T2-weighted MR image.
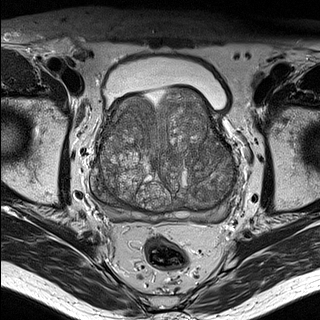
ADC MR image.
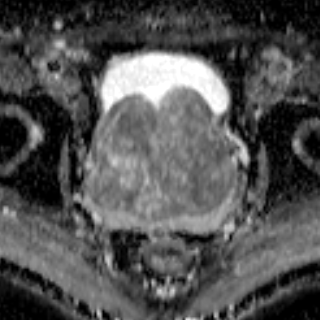
320x320
prostate_peripheral_zone:
  - x1=100, y1=195, x2=231, y2=221
prostate_transition_zone:
  - x1=93, y1=89, x2=233, y2=211